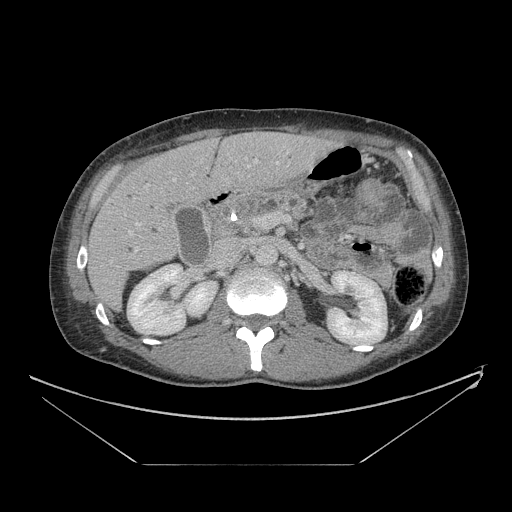

Computed tomography

Pancreas = region(227, 188, 307, 236).
Pancreatic tumor = region(235, 200, 258, 215).